CT slice, Slice 146/240, 512x512, Liver
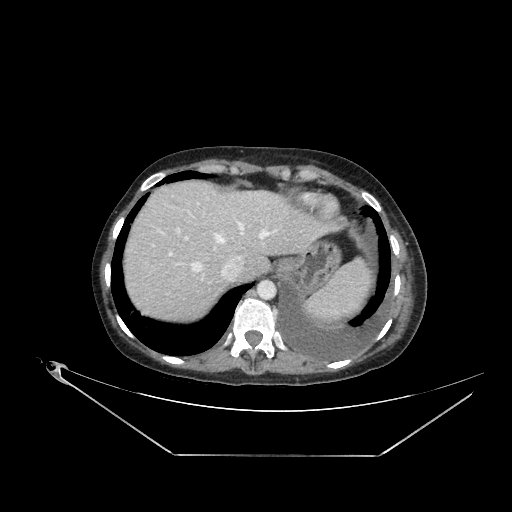
{
  "liver": [
    "130 182 314 318"
  ]
}